Brain | 240x240 px | Slice index 107
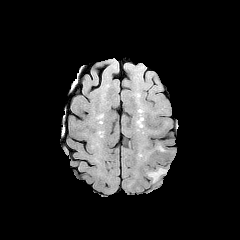
FLAIR magnetic resonance.
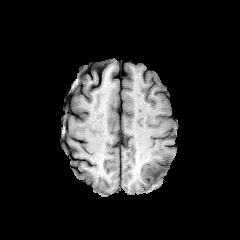
Same slice, T1-weighted MRI.
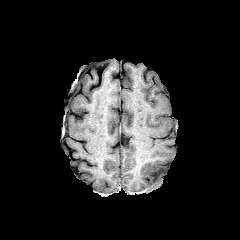
Post-contrast T1-weighted MR image.
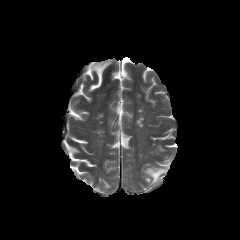
T2-weighted MRI.
{
  "edema": [
    "(147, 167, 166, 182)"
  ]
}